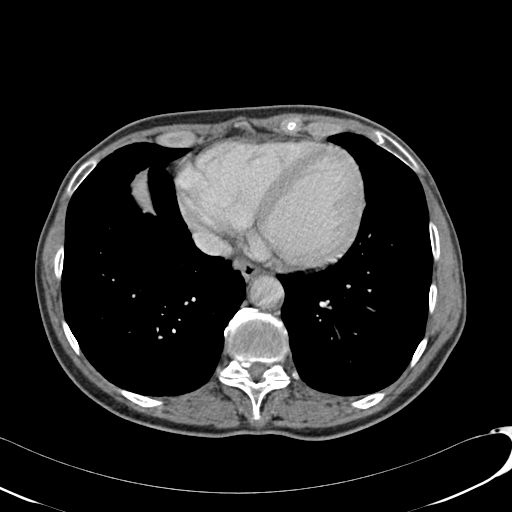
Computed tomography
<segmentation>
  <liver>box(133, 178, 149, 206)</liver>
</segmentation>